Field of view 384x384 mm; Abdomen; CT scan slice 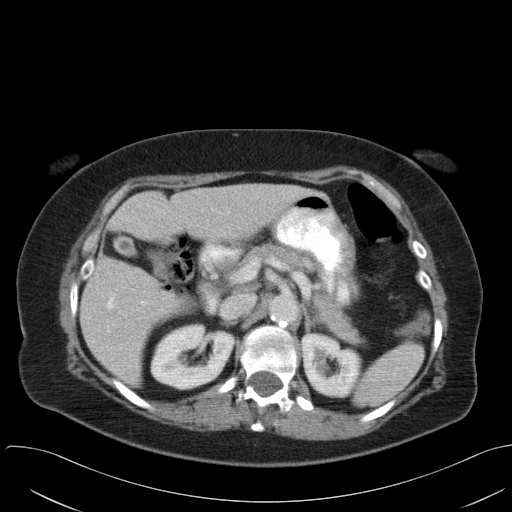
The spleen appears at [x1=357, y1=344, x2=423, y2=404].